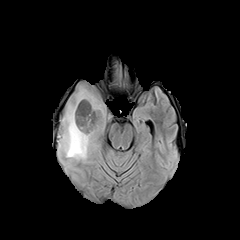
FLAIR MR image.
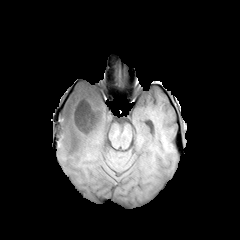
T1-weighted MR.
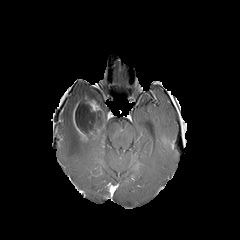
Same slice, post-contrast T1-weighted MR.
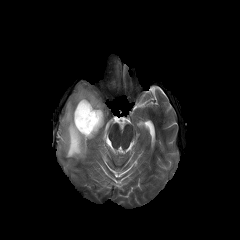
Same slice, T2-weighted MR image.
240x240 px, Head
• enhancing tumor: <box>74,122,87,138</box>, <box>88,100,101,111</box>
• non-enhancing tumor core: <box>72,96,103,136</box>
• edema: <box>57,87,105,159</box>